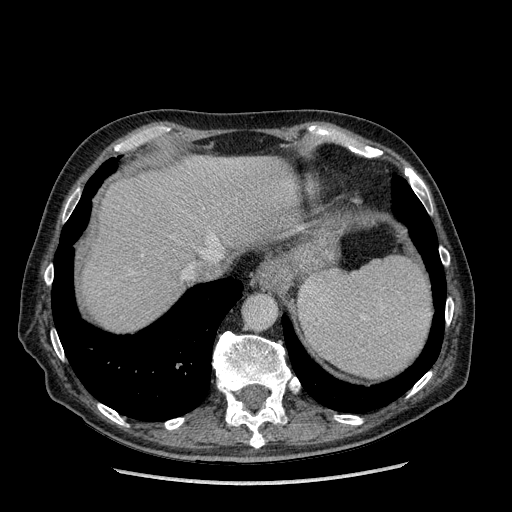 Liver | CT image

Liver: bounding box 82:156:292:332.